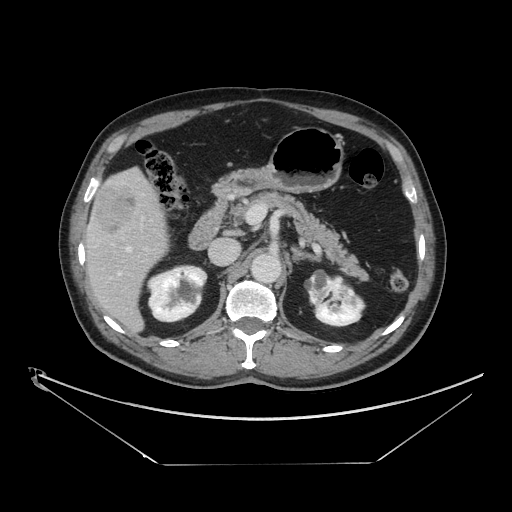
Computed tomography. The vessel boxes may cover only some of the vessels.
Annotated regions:
- liver tumor: 92,183,137,235
- hepatic vessel: 127,247,131,251; 117,271,121,274